Heart, MRI slice, Image size 320x320

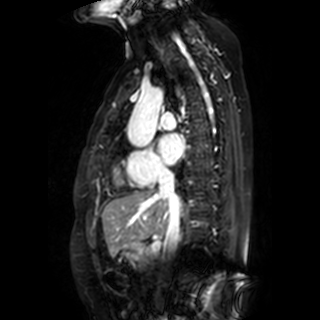

Segmented structures:
- left atrium: [158,133,182,164]